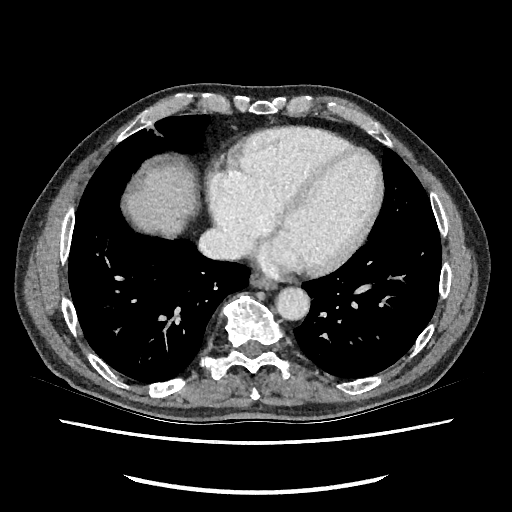 CT scan slice

Liver: (x1=130, y1=165, x2=193, y2=235).